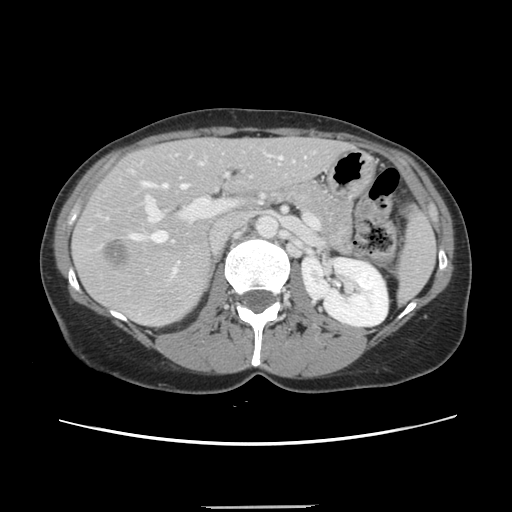
Abdomen | CT
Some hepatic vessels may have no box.
- liver tumor: {"x1": 103, "y1": 239, "x2": 129, "y2": 265}
- hepatic vessel: {"x1": 199, "y1": 162, "x2": 203, "y2": 164}, {"x1": 129, "y1": 233, "x2": 144, "y2": 239}, {"x1": 181, "y1": 184, "x2": 187, "y2": 187}, {"x1": 225, "y1": 174, "x2": 227, "y2": 175}, {"x1": 149, "y1": 231, "x2": 166, "y2": 242}, {"x1": 277, "y1": 156, "x2": 281, "y2": 164}, {"x1": 161, "y1": 184, "x2": 166, "y2": 187}, {"x1": 105, "y1": 217, "x2": 107, "y2": 218}, {"x1": 267, "y1": 155, "x2": 270, "y2": 156}, {"x1": 141, "y1": 181, "x2": 154, "y2": 186}, {"x1": 145, "y1": 196, "x2": 161, "y2": 221}, {"x1": 196, "y1": 198, "x2": 201, "y2": 200}